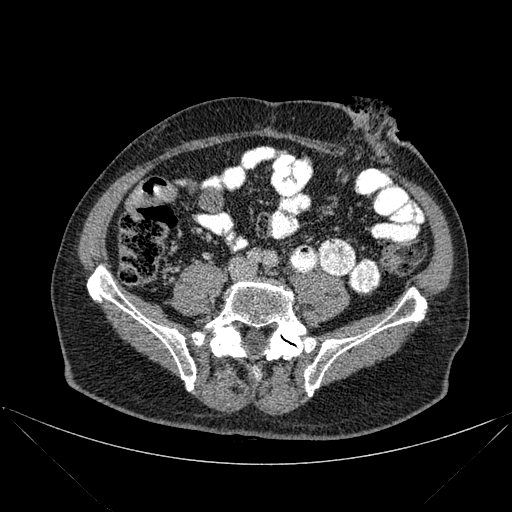

CT image
Bone: [87,266,195,390], [192,282,315,360], [304,288,426,396].